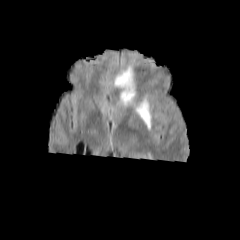
FLAIR magnetic resonance.
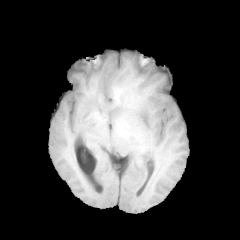
T1-weighted MR of the same slice.
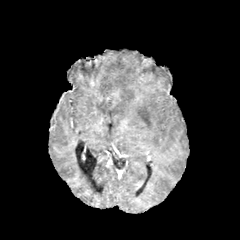
Post-contrast T1-weighted MR image.
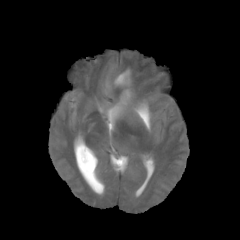
T2-weighted MRI.
Image size 240x240
2 edema regions are bounded by [x1=111, y1=99, x2=150, y2=126], [x1=113, y1=69, x2=135, y2=98].